Abdomen, Slice 100 of 124, CT image

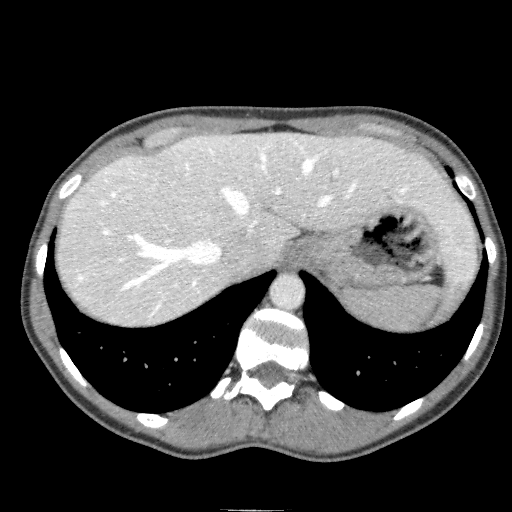
<segmentation>
  <liver>57:131:477:326</liver>
</segmentation>